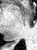
MRI. The posterior hippocampus appears at rect(10, 43, 13, 44).